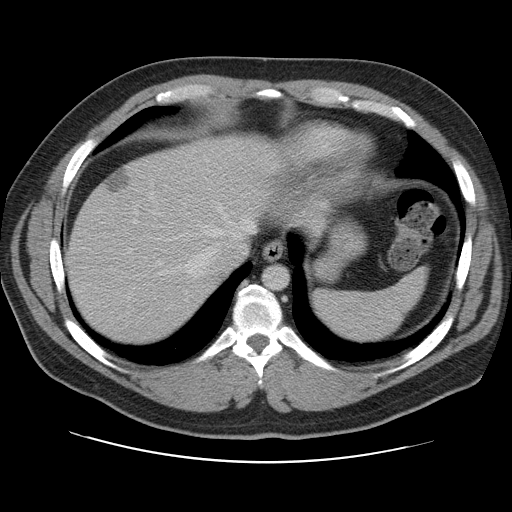 Image size 512x512 | CT
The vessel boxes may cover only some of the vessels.
Segmented structures:
- hepatic vessel: (253,190,263,196), (159,273,160,274), (217,202,227,219), (208,213,210,214), (240,215,255,232), (144,256,146,258), (185,290,186,292), (186,264,188,267), (227,221,239,226), (128,248,131,253), (187,270,191,273), (183,203,185,205), (178,266,180,268), (200,271,203,273)
- liver tumor: (105,170,130,192)